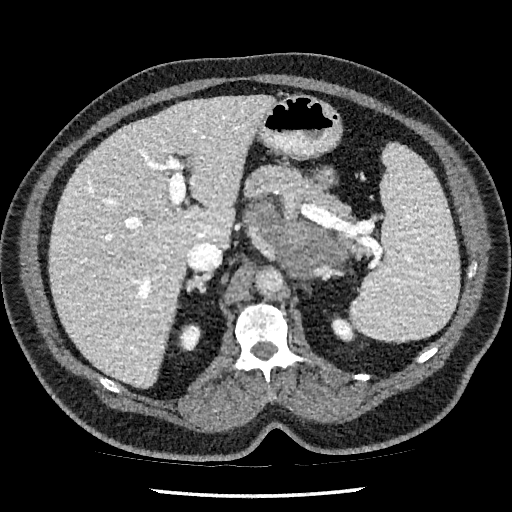 512x512, CT slice
Liver = region(49, 96, 272, 386).
Kidney = region(333, 320, 352, 338); region(181, 326, 198, 349).